CT image, 512x512 px, Slice 360 of 845
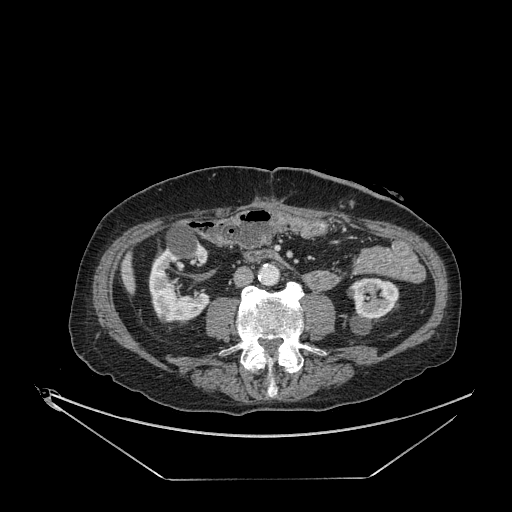 Kidney — [x1=149, y1=249, x2=208, y2=321], [x1=195, y1=244, x2=206, y2=263], [x1=350, y1=278, x2=398, y2=319].
Liver — [x1=124, y1=253, x2=133, y2=293].